Abdomen; CT

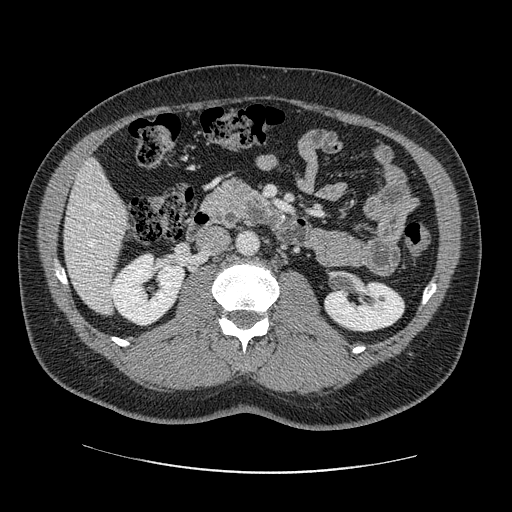

pancreas:
  - (201, 178, 254, 228)